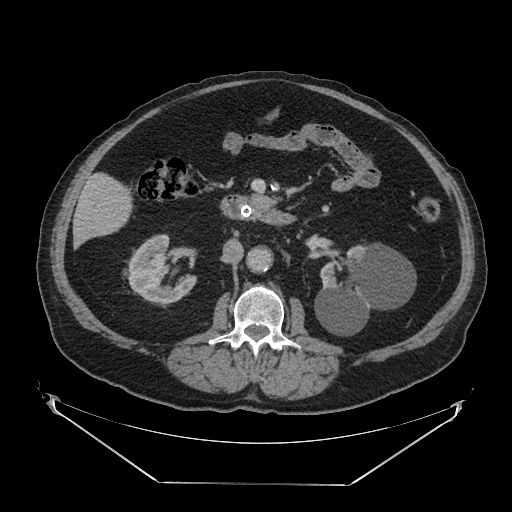 CT, Image size 512x512
The pancreas is at box(250, 195, 275, 208).